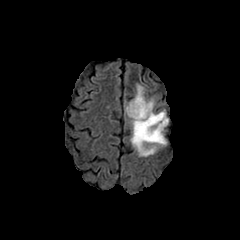
FLAIR MR image.
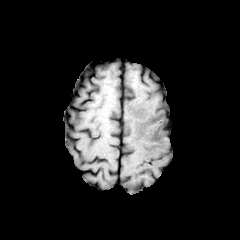
T1-weighted MR image.
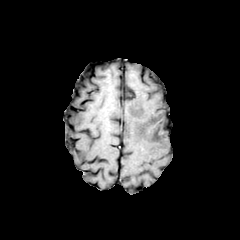
Same slice, post-contrast T1-weighted MR.
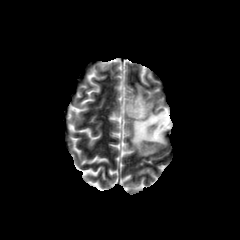
Same slice, T2-weighted magnetic resonance.
240x240; Brain
non-enhancing_tumor_core:
  - (left=142, top=114, right=166, bottom=139)
edema:
  - (left=125, top=84, right=168, bottom=157)